Slice index 100
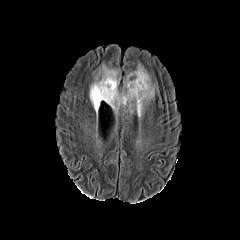
FLAIR MR.
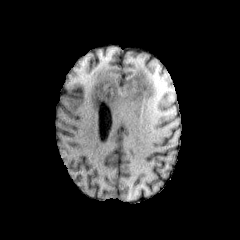
T1-weighted MRI.
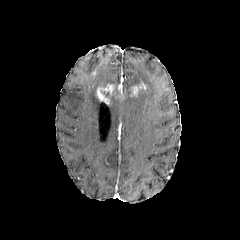
Post-contrast T1-weighted MRI of the same slice.
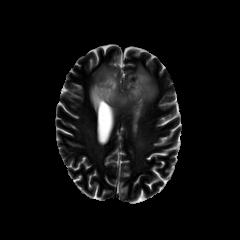
T2-weighted MRI.
{"edema": ["x1=110 y1=65 x2=157 y2=117", "x1=89 y1=64 x2=119 y2=117"], "enhancing_tumor": ["x1=130 y1=82 x2=146 y2=96", "x1=96 y1=83 x2=117 y2=104"]}